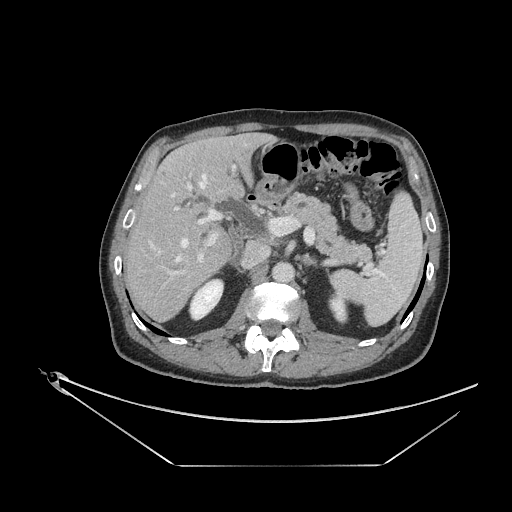 512x512 px; CT image
Pancreas: bounding box <bbox>284, 194, 372, 262</bbox>.